240x240 px. Brain.
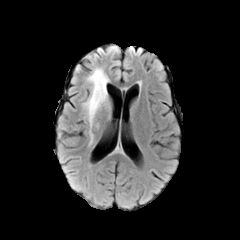
FLAIR magnetic resonance.
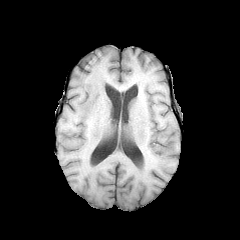
T1-weighted magnetic resonance.
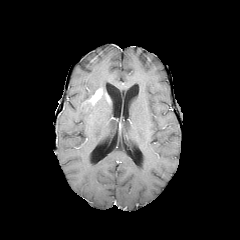
Post-contrast T1-weighted MRI.
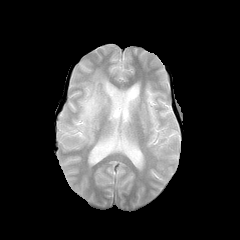
Same slice, T2-weighted MRI.
<segmentation>
  <enhancing_tumor>[87, 87, 107, 105]</enhancing_tumor>
  <edema>[78, 67, 109, 145]</edema>
  <non-enhancing_tumor_core>[82, 90, 95, 112]</non-enhancing_tumor_core>
</segmentation>